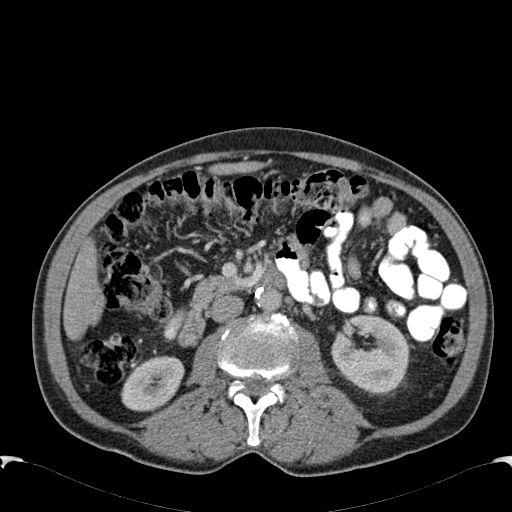 512x512; Abdomen; CT slice
2 liver regions appear at bbox(210, 162, 265, 174); bbox(65, 238, 105, 339). 2 kidney regions are located at bbox(332, 318, 408, 392); bbox(122, 357, 183, 410).